Slice 81/155 | 240x240
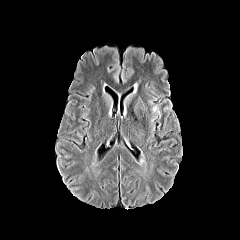
FLAIR MRI.
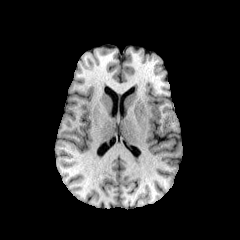
T1-weighted MRI.
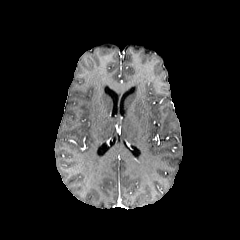
Same slice, post-contrast T1-weighted MRI.
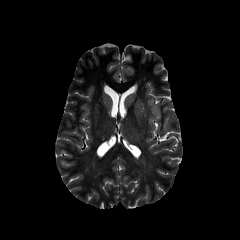
T2-weighted MR.
{
  "edema": [
    "region(149, 98, 161, 122)"
  ]
}